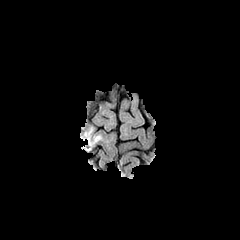
FLAIR MR image.
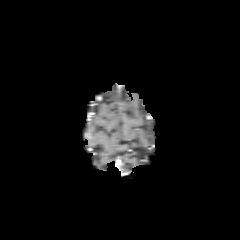
T1-weighted magnetic resonance.
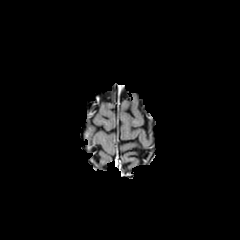
Same slice, post-contrast T1-weighted MR.
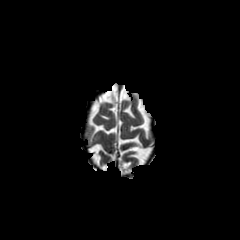
Same slice, T2-weighted MR.
edema: bbox=[85, 127, 99, 150]